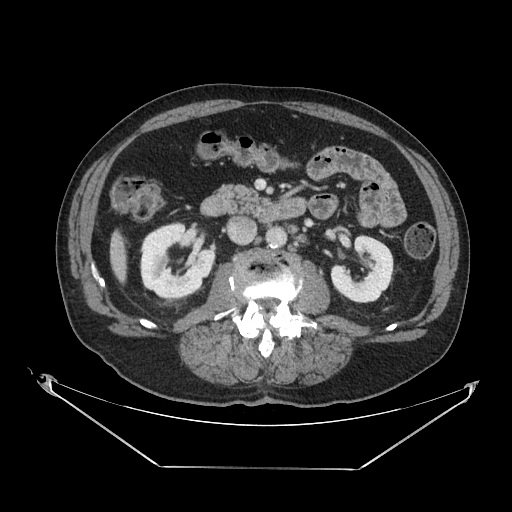

CT image, Abdomen
Pancreas: bounding box 215, 183, 265, 216.